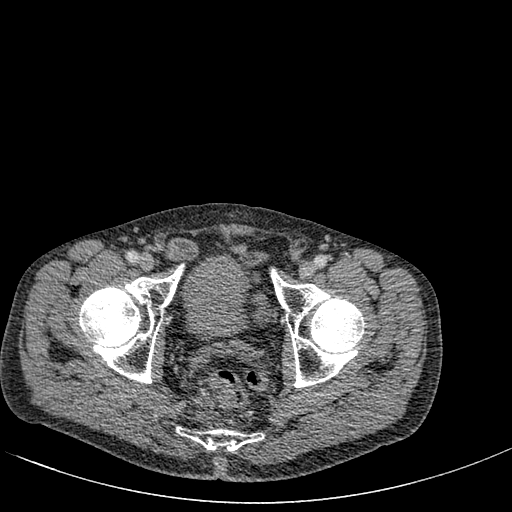

Lower abdomen; Computed tomography; 512x512
Urinary bladder: bbox(175, 251, 251, 342).